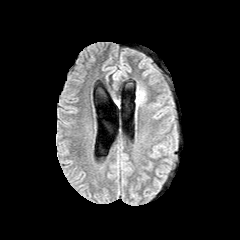
FLAIR MR image.
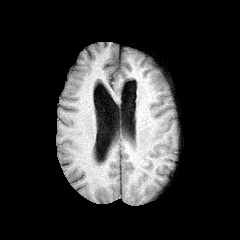
T1-weighted MRI.
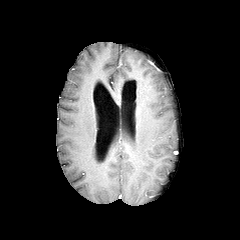
Same slice, post-contrast T1-weighted MRI.
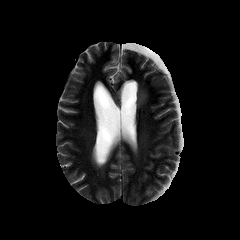
T2-weighted MR of the same slice.
Image size 240x240. Brain.
edema:
  - bbox(135, 84, 145, 107)